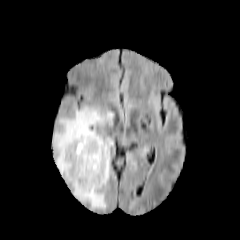
FLAIR MRI.
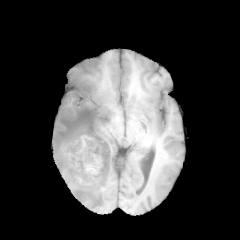
T1-weighted MR image.
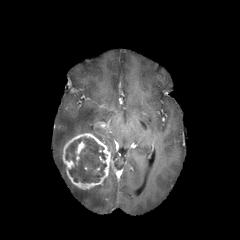
Post-contrast T1-weighted MR of the same slice.
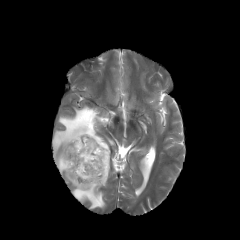
Same slice, T2-weighted MRI.
Brain
Findings:
* edema: bbox(51, 103, 114, 211)
* enhancing tumor: bbox(75, 140, 85, 165); bbox(62, 133, 110, 188)
* non-enhancing tumor core: bbox(65, 137, 106, 183)